FLAIR MR image.
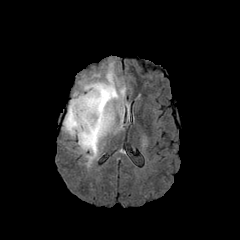
T1-weighted magnetic resonance.
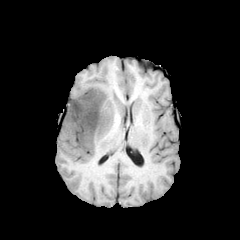
Post-contrast T1-weighted MR.
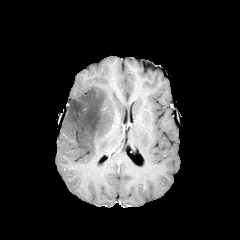
T2-weighted MR.
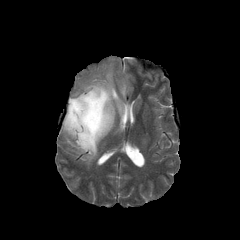
Non-enhancing tumor core = bbox(69, 88, 105, 139).
Edema = bbox(62, 64, 129, 163).